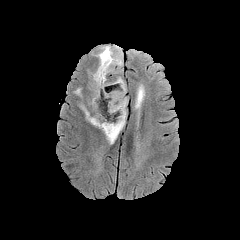
FLAIR MR.
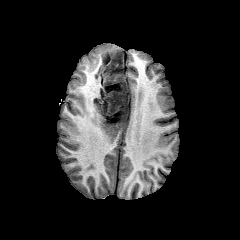
T1-weighted magnetic resonance.
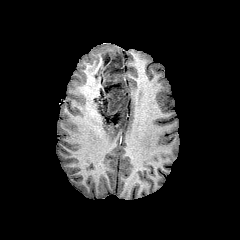
Same slice, post-contrast T1-weighted MR.
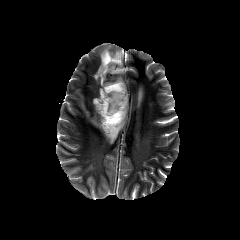
T2-weighted magnetic resonance.
* edema: (left=92, top=45, right=125, bottom=97), (left=134, top=87, right=144, bottom=108), (left=80, top=94, right=129, bottom=143)
* non-enhancing tumor core: (left=104, top=56, right=111, bottom=65), (left=98, top=83, right=125, bottom=126), (left=93, top=76, right=102, bottom=86)